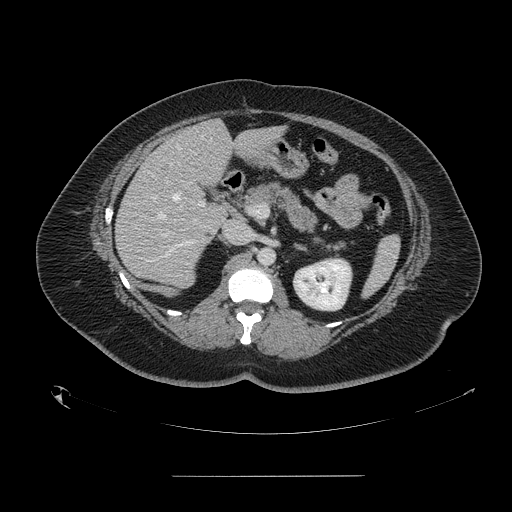
CT scan slice; Image size 512x512

The spleen appears at box(364, 236, 399, 296).